FLAIR MR.
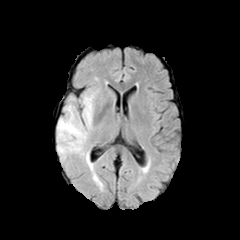
T1-weighted MRI.
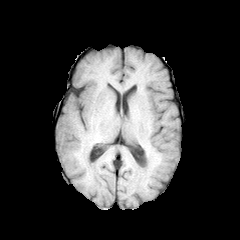
Post-contrast T1-weighted MRI.
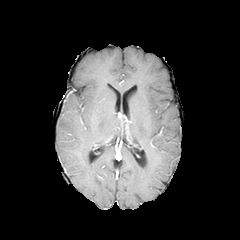
T2-weighted MR.
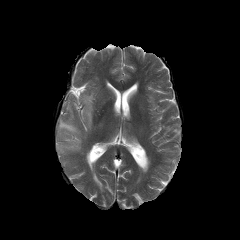
Image size 240x240 | Head
<segmentation>
  <edema>(57, 90, 96, 161)</edema>
</segmentation>